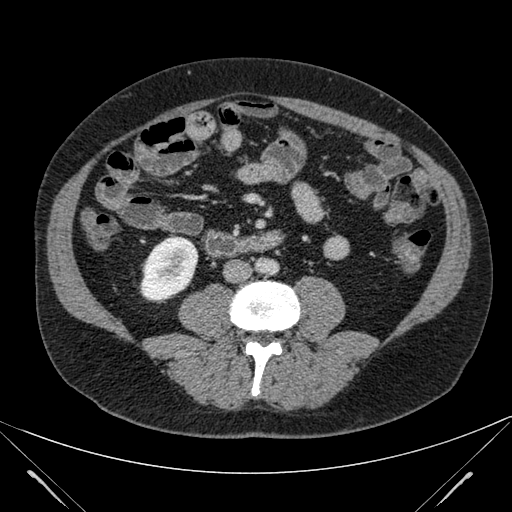
Abdomen; CT slice
- kidney: (141, 237, 197, 299)